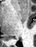
MR image. Hippocampus.
posterior hippocampus: 11:37:16:38